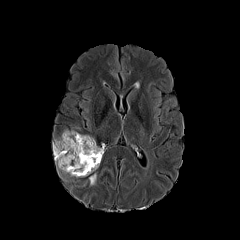
FLAIR magnetic resonance.
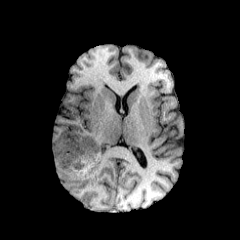
T1-weighted MR image.
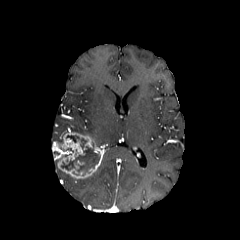
Post-contrast T1-weighted MR image.
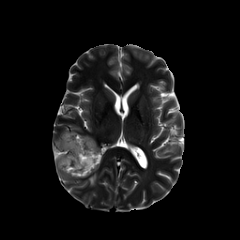
T2-weighted MR of the same slice.
240x240 px; Head
Edema at (88, 174, 96, 185).
Enhancing tumor at (52, 132, 85, 169), (62, 134, 103, 178).
Non-enhancing tumor core at (60, 138, 100, 175), (66, 134, 79, 142), (56, 137, 73, 152).